FLAIR MR image.
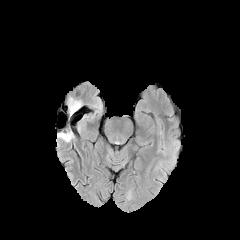
T1-weighted magnetic resonance.
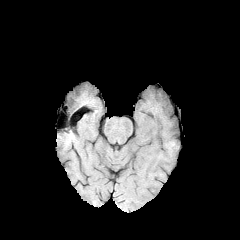
Post-contrast T1-weighted MRI.
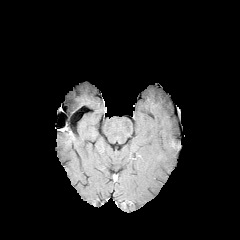
T2-weighted MR image.
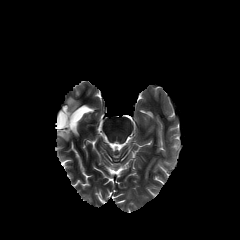
Head, 240x240 px
2 edema regions are bounded by (59, 132, 73, 141), (68, 97, 81, 120).